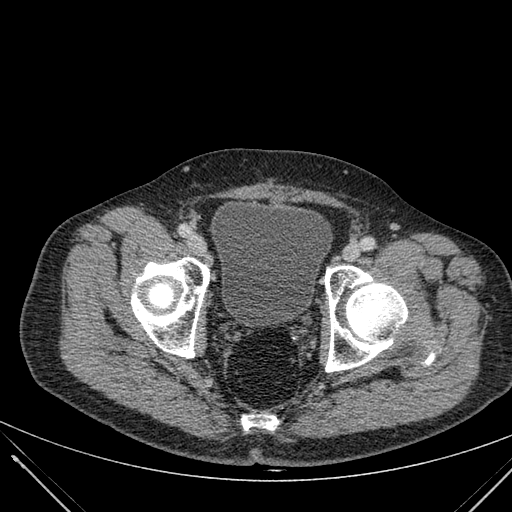

CT scan slice, Lower abdomen

The urinary bladder is located at l=210, t=203, r=332, b=323.